CT scan slice, Image size 512x512

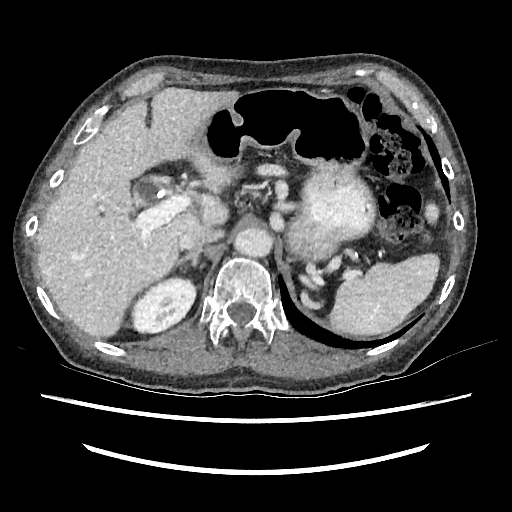
Liver: 37:89:236:335.
Kidney: 133:279:195:332.